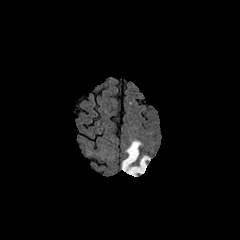
FLAIR magnetic resonance.
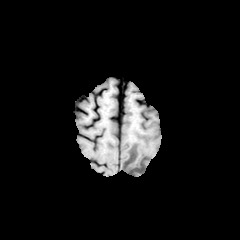
T1-weighted MRI.
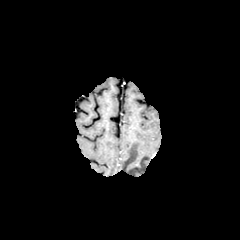
Same slice, post-contrast T1-weighted MRI.
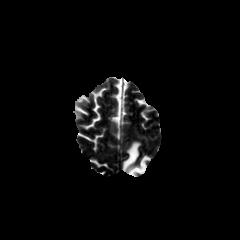
Same slice, T2-weighted MR.
<segmentation>
  <edema>122 140 150 176</edema>
</segmentation>